Abdomen | CT slice

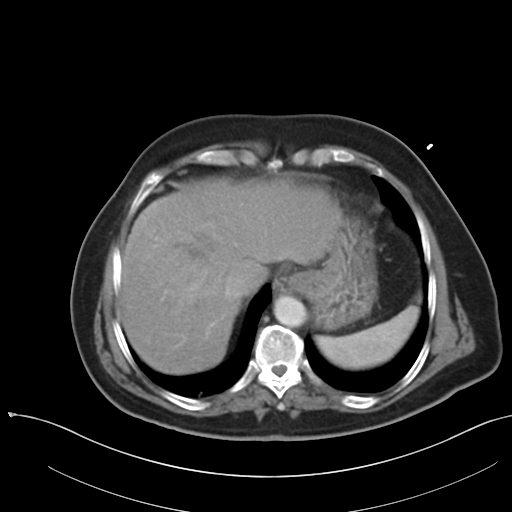
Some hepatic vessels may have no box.
<segmentation>
  <liver_tumor>(left=123, top=231, right=232, bottom=319)</liver_tumor>
  <hepatic_vessel>(left=228, top=277, right=231, bottom=281), (left=155, top=237, right=158, bottom=239), (left=234, top=243, right=236, bottom=245), (left=225, top=221, right=226, bottom=224), (left=237, top=279, right=242, bottom=282), (left=181, top=336, right=185, bottom=340), (left=177, top=343, right=181, bottom=346), (left=209, top=320, right=217, bottom=326), (left=256, top=255, right=261, bottom=259), (left=154, top=244, right=156, bottom=247), (left=206, top=331, right=209, bottom=336), (left=225, top=287, right=230, bottom=297), (left=213, top=234, right=214, bottom=236)</hepatic_vessel>
</segmentation>